Image width 240 mm
FLAIR MR.
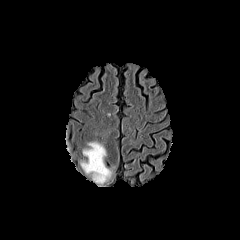
T1-weighted MR image.
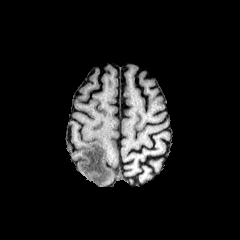
Post-contrast T1-weighted MRI.
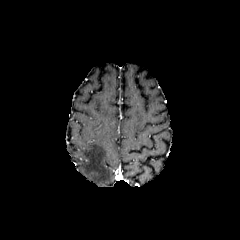
T2-weighted magnetic resonance.
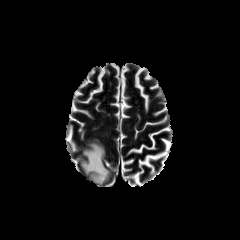
The edema lies within x1=81, y1=142, x2=111, y2=184.